Image size 240x240, Slice index 96, Brain
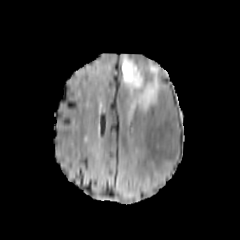
FLAIR magnetic resonance.
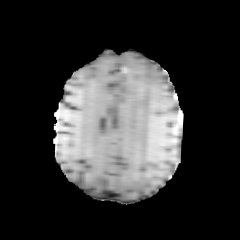
T1-weighted MR image.
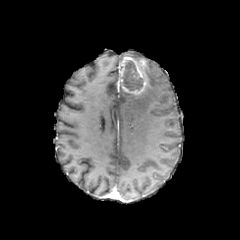
Post-contrast T1-weighted MRI.
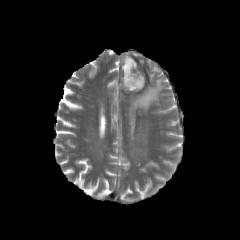
T2-weighted MRI.
Edema: bounding box region(127, 61, 162, 113).
Non-enhancing tumor core: bounding box region(121, 60, 143, 91).
Enhancing tumor: bounding box region(120, 57, 147, 94).